Liver; Slice 32 of 43; CT scan slice 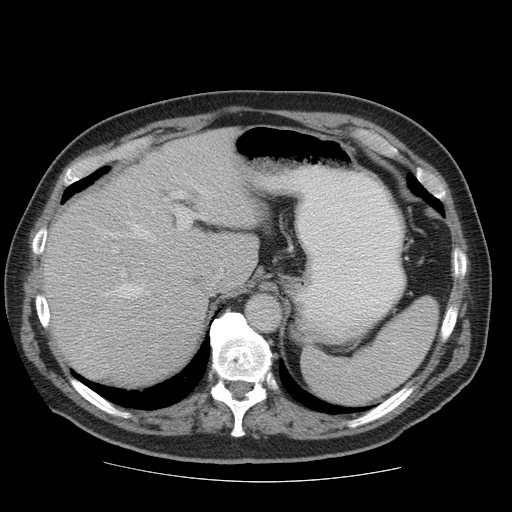 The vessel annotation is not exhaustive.
[15/19] hepatic vessel: <bbox>170, 190, 185, 197</bbox>, <bbox>177, 220, 187, 230</bbox>, <bbox>163, 198, 168, 200</bbox>, <bbox>150, 187, 153, 188</bbox>, <bbox>189, 176, 192, 183</bbox>, <bbox>199, 213, 206, 218</bbox>, <bbox>116, 280, 148, 298</bbox>, <bbox>112, 246, 117, 252</bbox>, <bbox>221, 187, 223, 188</bbox>, <bbox>132, 223, 154, 241</bbox>, <bbox>120, 266, 125, 275</bbox>, <bbox>148, 270, 150, 272</bbox>, <bbox>164, 292, 170, 297</bbox>, <bbox>195, 185, 210, 198</bbox>, <bbox>147, 249, 153, 251</bbox>